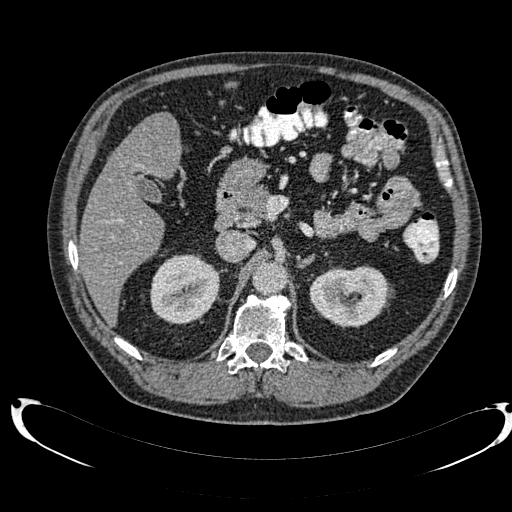

Computed tomography | Abdomen
Hepatic lesion — [x1=151, y1=114, x2=177, y2=136].
Liver — [x1=80, y1=111, x2=181, y2=325], [x1=225, y1=82, x2=236, y2=87].
Kidney — [x1=310, y1=266, x2=389, y2=326], [x1=150, y1=255, x2=219, y2=323].